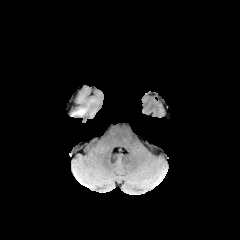
FLAIR magnetic resonance.
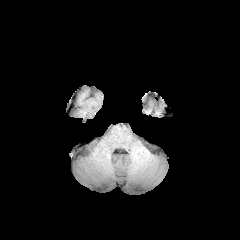
T1-weighted MRI.
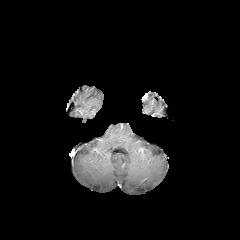
Post-contrast T1-weighted magnetic resonance.
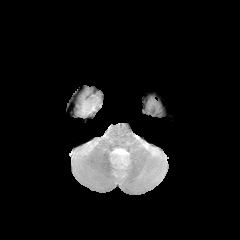
T2-weighted magnetic resonance.
Head
Findings:
• edema: [x1=77, y1=106, x2=88, y2=115]